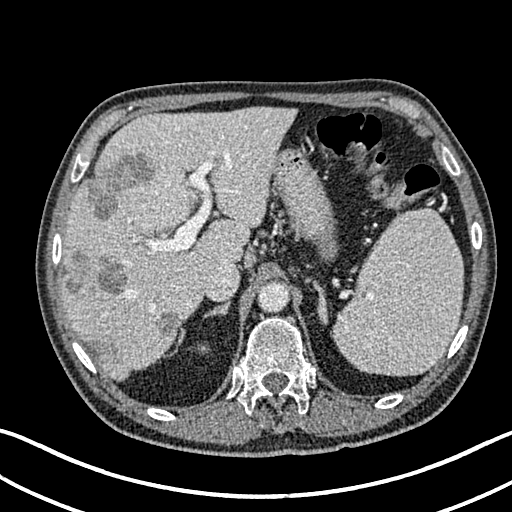
CT | Liver
Annotated regions:
* liver: [x1=64, y1=107, x2=296, y2=378]
* hepatic lesion: [x1=87, y1=155, x2=154, y2=218], [x1=65, y1=251, x2=127, y2=301], [x1=91, y1=339, x2=106, y2=352], [x1=157, y1=314, x2=178, y2=334]